FLAIR magnetic resonance.
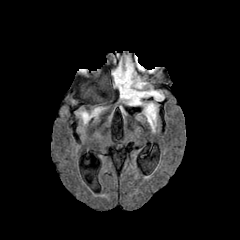
T1-weighted MRI.
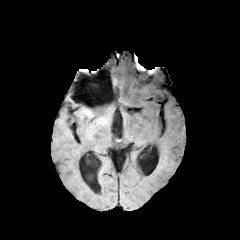
Post-contrast T1-weighted MR.
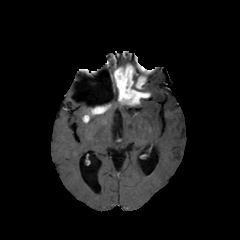
T2-weighted magnetic resonance.
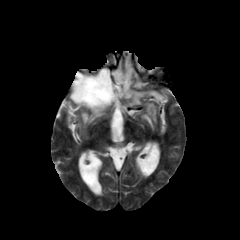
Image size 240x240.
The non-enhancing tumor core is bounded by {"x1": 91, "y1": 105, "x2": 107, "y2": 113}. 3 edema regions appear at {"x1": 136, "y1": 100, "x2": 158, "y2": 127}, {"x1": 142, "y1": 84, "x2": 164, "y2": 101}, {"x1": 119, "y1": 54, "x2": 133, "y2": 65}. The enhancing tumor lies within {"x1": 113, "y1": 64, "x2": 149, "y2": 105}.